Head. Slice 50 of 155. Image size 240x240.
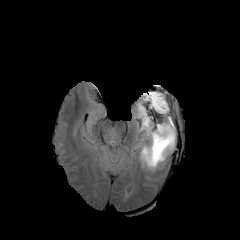
FLAIR MRI.
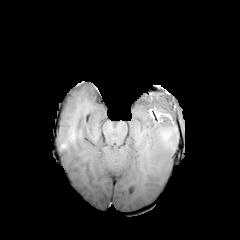
T1-weighted MR.
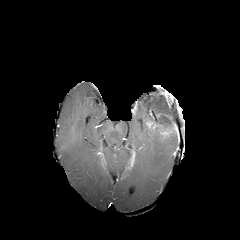
Same slice, post-contrast T1-weighted MR.
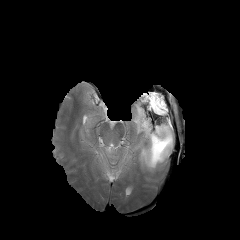
T2-weighted MR image.
- non-enhancing tumor core: <box>158,125,171,135</box>, <box>143,109,157,139</box>
- enhancing tumor: <box>162,127,171,137</box>
- edema: <box>122,91,175,171</box>, <box>101,144,115,162</box>